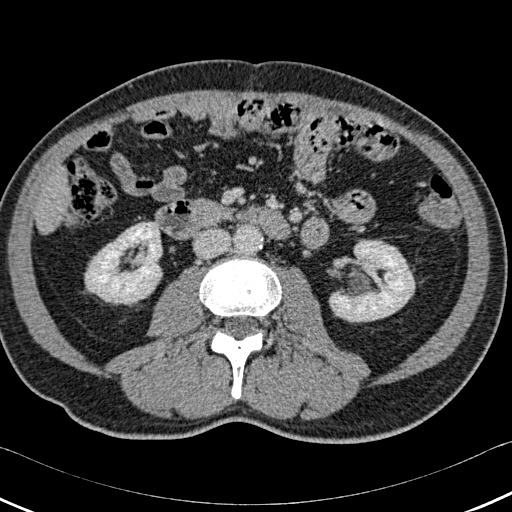 Computed tomography; Abdomen
Annotated regions:
• liver: 35 169 70 233
• kidney: 85 222 161 303, 330 241 414 321
• bone: 211 331 262 398, 199 258 281 316